512x512; Field of view 472x472 mm; Abdomen; CT
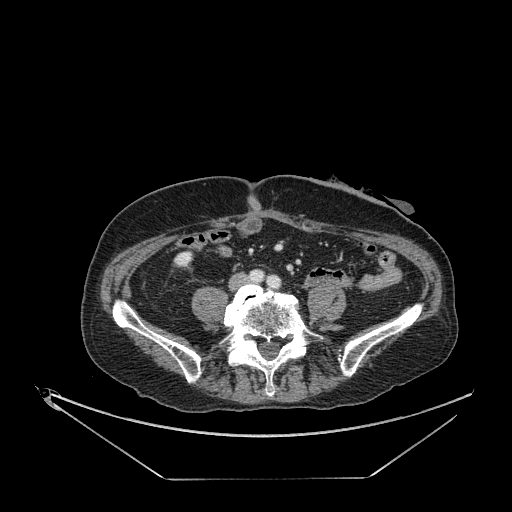
Kidney — [174, 252, 191, 265].